CT scan slice | Abdomen | 512x512 | Slice 46 of 102

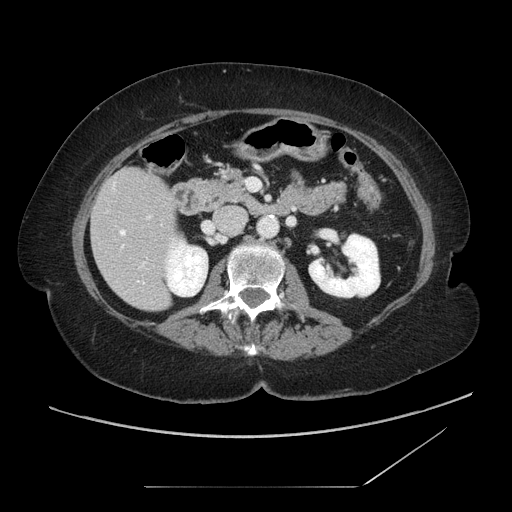 The pancreas lies within x1=216 y1=167 x2=243 y2=192.